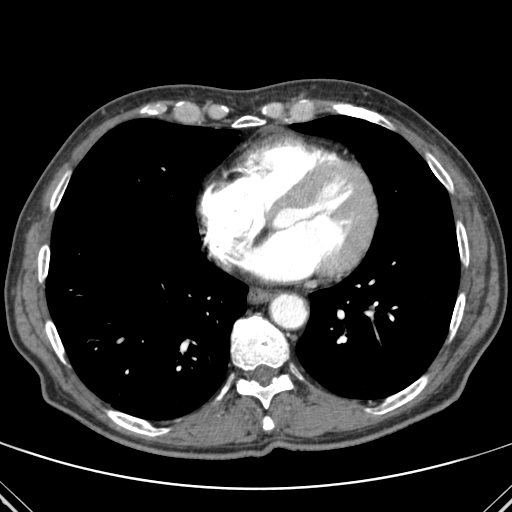
Thorax; CT scan slice

lung:
  - [46, 119, 247, 419]
  - [291, 115, 459, 398]
bone:
  - [450, 293, 464, 337]
  - [231, 316, 288, 370]
  - [263, 416, 273, 429]
  - [216, 386, 228, 400]
  - [232, 116, 264, 127]
  - [50, 174, 67, 210]
  - [374, 376, 427, 414]
  - [237, 375, 293, 408]
  - [457, 222, 468, 265]
  - [427, 154, 453, 191]
  - [45, 321, 64, 362]
  - [333, 104, 386, 122]
  - [107, 411, 169, 436]
  - [38, 245, 49, 281]
  - [141, 106, 159, 114]